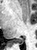
Magnetic resonance
Segmented structures:
• posterior hippocampus: {"x1": 14, "y1": 40, "x2": 24, "y2": 44}